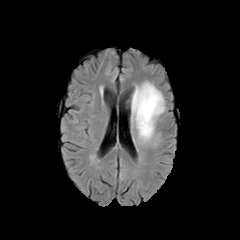
FLAIR MRI.
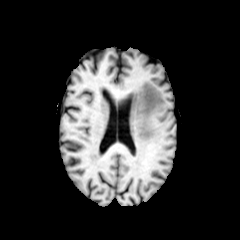
T1-weighted MRI.
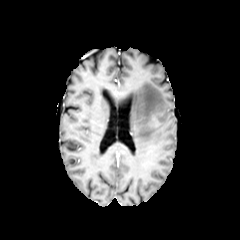
Post-contrast T1-weighted MRI.
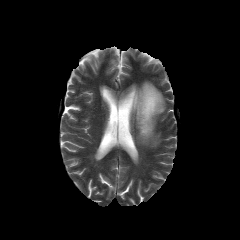
T2-weighted MRI of the same slice.
Head.
edema: bbox=[131, 82, 164, 141]